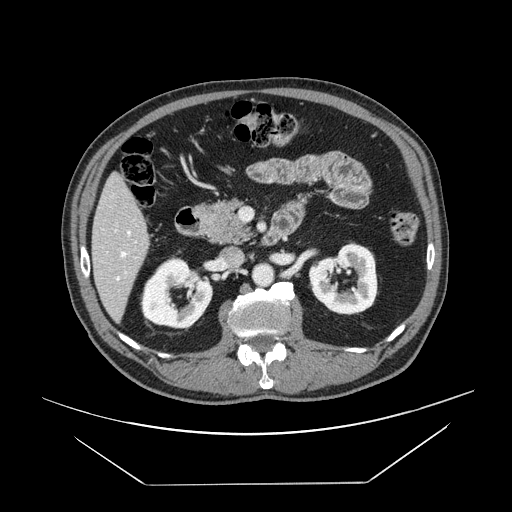 CT slice, 512x512 px, Abdomen
{
  "pancreas": [
    "194, 198, 253, 245"
  ]
}